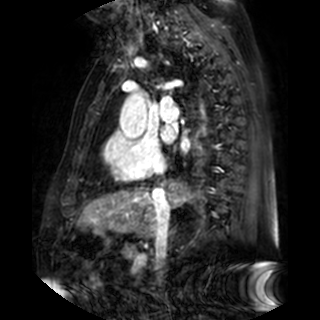 Cardiac, MRI slice, 320x320

left_atrium:
  - [x1=162, y1=126, x2=173, y2=141]
  - [x1=181, y1=142, x2=190, y2=149]